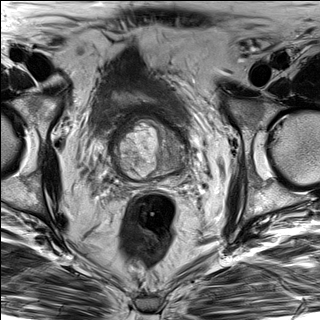
T2-weighted magnetic resonance.
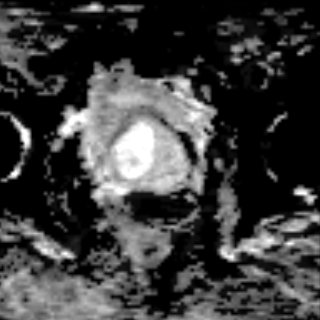
Same slice, ADC magnetic resonance.
Pelvis
The prostate peripheral zone lies within [x1=118, y1=174, x2=184, y2=186]. The prostate transition zone is at [x1=113, y1=115, x2=187, y2=181].